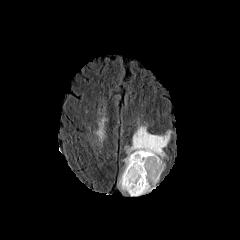
FLAIR magnetic resonance.
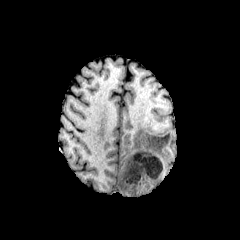
T1-weighted MR image.
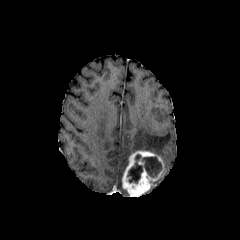
Post-contrast T1-weighted magnetic resonance of the same slice.
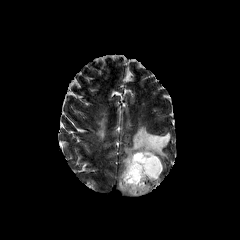
T2-weighted MRI of the same slice.
• non-enhancing tumor core: (x1=126, y1=154, x2=163, y2=193)
• edema: (x1=124, y1=122, x2=171, y2=158), (x1=119, y1=158, x2=128, y2=191)
• enhancing tumor: (x1=122, y1=150, x2=162, y2=196)